Image width 240 mm | Slice index 63
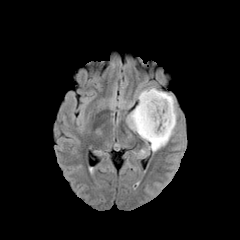
FLAIR MRI.
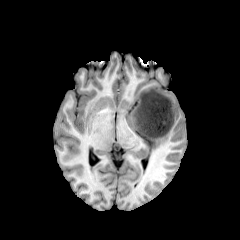
T1-weighted MR image.
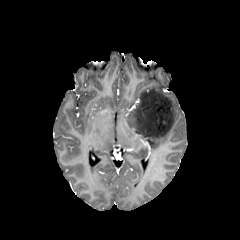
Post-contrast T1-weighted magnetic resonance of the same slice.
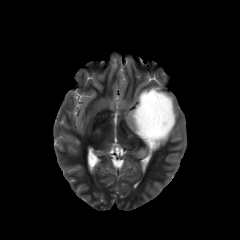
T2-weighted MR of the same slice.
Segmented structures:
* edema: 132 130 147 142, 114 84 179 151
* non-enhancing tumor core: 132 89 173 147